CT slice 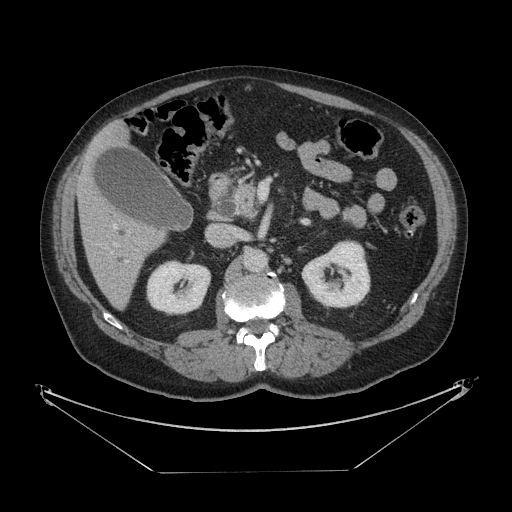

Pancreas at rect(236, 185, 254, 215).